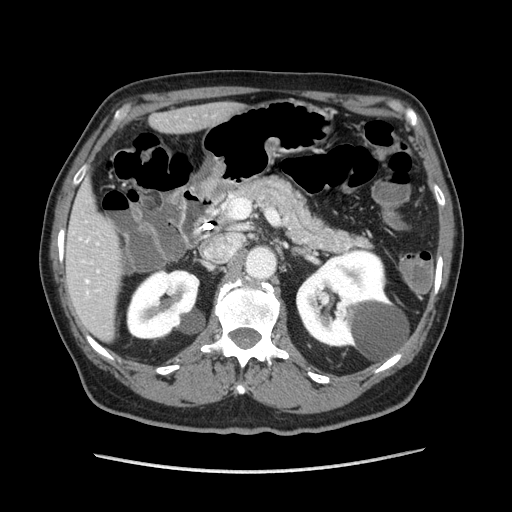 Computed tomography
Pancreas at [x1=237, y1=176, x2=368, y2=252].